CT. 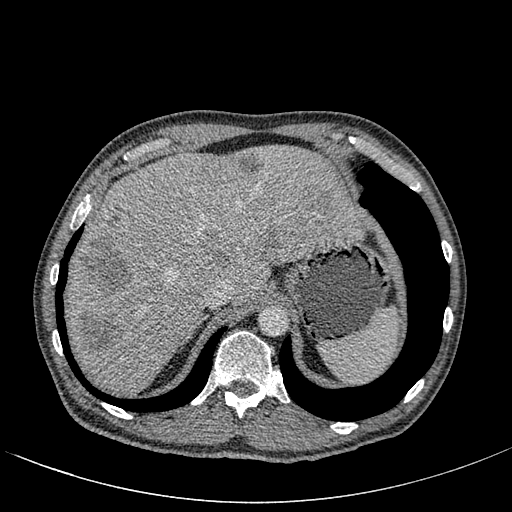
The liver lies within 67 146 364 393. 7 hepatic lesion regions are located at 110 216 118 223, 210 241 230 264, 82 237 130 293, 205 152 261 187, 312 191 331 210, 79 311 122 352, 259 231 280 250.